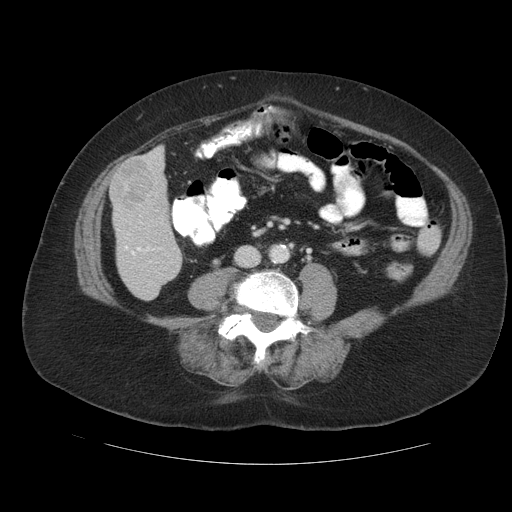

CT scan slice; Image size 512x512; Abdomen

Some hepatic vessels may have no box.
Segmented structures:
- hepatic vessel: 132:251:134:253, 125:246:127:248, 137:247:139:249
- liver tumor: 111:158:152:210